512x512, Liver, Slice 49/92, Computed tomography

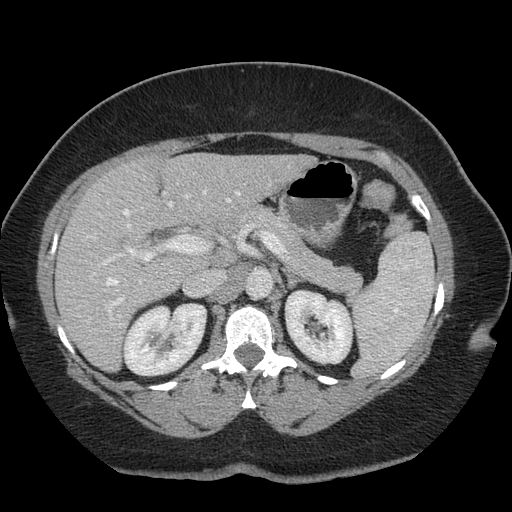 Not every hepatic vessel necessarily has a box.
15 hepatic vessel regions are bounded by box=[107, 279, 117, 285]; box=[227, 199, 230, 202]; box=[164, 235, 205, 253]; box=[203, 191, 206, 194]; box=[236, 192, 239, 195]; box=[169, 203, 172, 206]; box=[139, 280, 141, 284]; box=[124, 210, 130, 215]; box=[185, 195, 189, 197]; box=[87, 236, 96, 239]; box=[119, 316, 120, 317]; box=[99, 254, 121, 266]; box=[127, 225, 131, 230]; box=[124, 248, 153, 261]; box=[106, 297, 124, 321].